Abdomen, Computed tomography

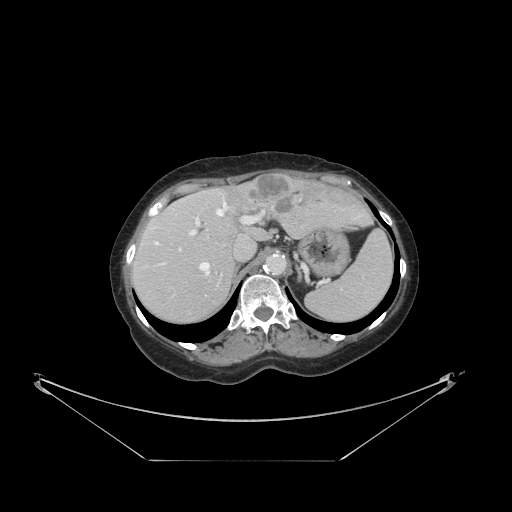
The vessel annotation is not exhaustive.
liver_tumor:
  - region(242, 175, 298, 214)
hepatic_vessel:
  - region(150, 227, 154, 229)
  - region(179, 248, 180, 249)
  - region(153, 241, 158, 244)
  - region(223, 202, 227, 208)
  - region(235, 244, 254, 258)
  - region(241, 214, 262, 223)
  - region(190, 229, 195, 235)
  - region(199, 262, 209, 274)
  - region(216, 209, 222, 214)
  - region(195, 218, 199, 225)